Brain; 240x240 px; Slice index 68
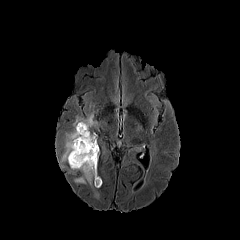
FLAIR MR image.
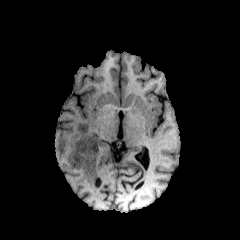
T1-weighted MR image of the same slice.
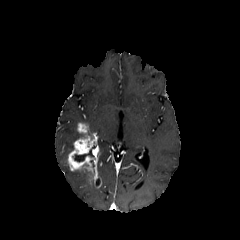
Post-contrast T1-weighted MRI of the same slice.
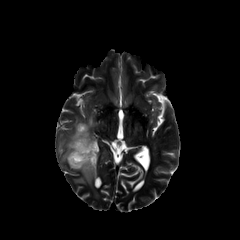
T2-weighted MR of the same slice.
non-enhancing_tumor_core:
  - [x1=74, y1=149, x2=94, y2=161]
edema:
  - [x1=71, y1=169, x2=87, y2=185]
  - [x1=60, y1=102, x2=98, y2=164]
enhancing_tumor:
  - [x1=67, y1=122, x2=102, y2=188]